FLAIR MR image.
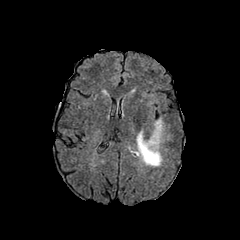
T1-weighted magnetic resonance.
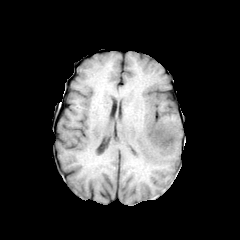
Post-contrast T1-weighted MR.
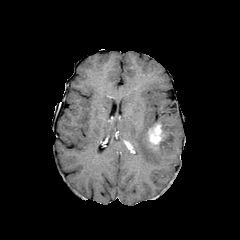
T2-weighted magnetic resonance.
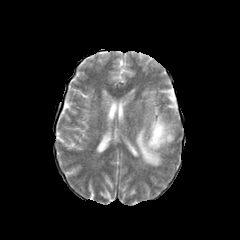
Enhancing tumor: bounding box box=[147, 121, 169, 149].
Edema: bounding box box=[157, 117, 172, 142]; box=[133, 127, 162, 166].